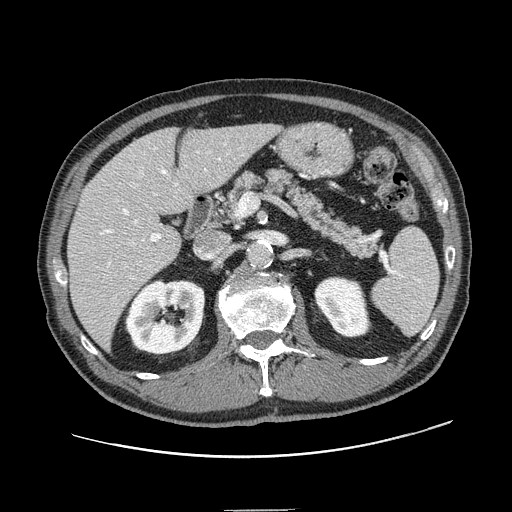

Abdomen. CT. 512x512. Pancreas: bounding box 212:167:376:259.